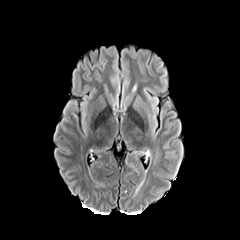
FLAIR magnetic resonance.
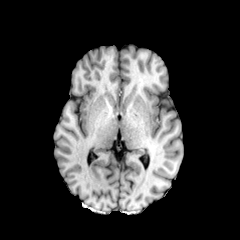
T1-weighted MR image of the same slice.
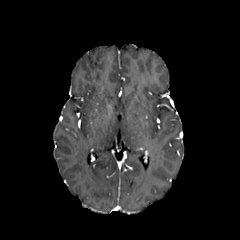
Post-contrast T1-weighted MR.
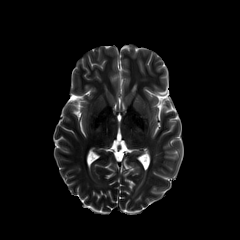
Same slice, T2-weighted MRI.
2 edema regions appear at box=[151, 103, 158, 134]; box=[119, 85, 130, 115].